Image width 380 mm; CT scan slice 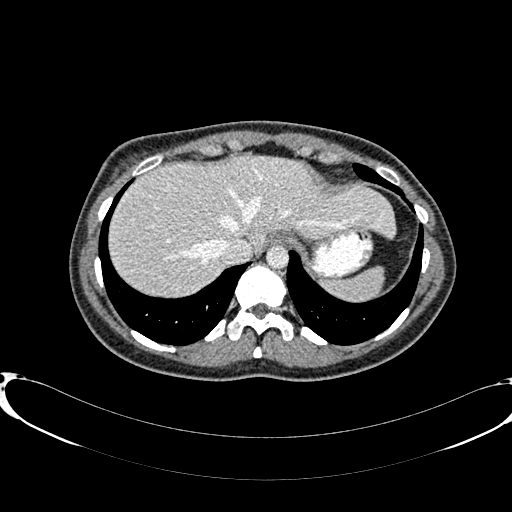

Liver at bbox(109, 155, 395, 295).